Medial temporal lobe. Magnetic resonance. 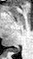 - posterior hippocampus: <box>8,48,19,53</box>